MR | Slice index 13 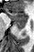 The posterior hippocampus appears at {"x1": 14, "y1": 21, "x2": 26, "y2": 31}. The anterior hippocampus is located at {"x1": 7, "y1": 10, "x2": 27, "y2": 21}.